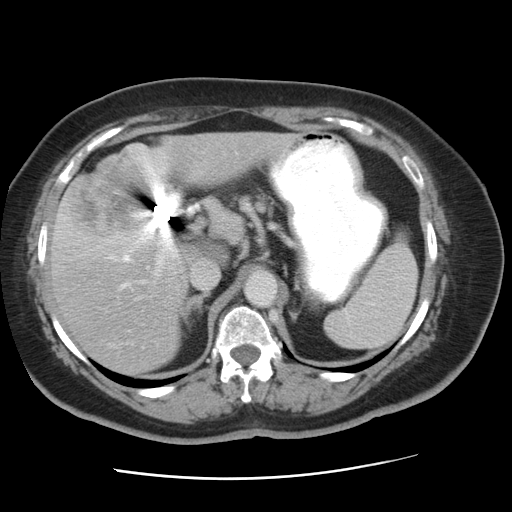
Liver. Computed tomography.
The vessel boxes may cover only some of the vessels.
{"hepatic_vessel": ["<box>120,281,129,288</box>", "<box>136,280,145,282</box>", "<box>134,144,165,187</box>", "<box>192,265,217,289</box>", "<box>137,209,153,219</box>", "<box>122,224,179,275</box>"], "liver_tumor": ["<box>67,155,140,236</box>"]}